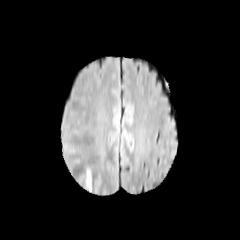
FLAIR MR image.
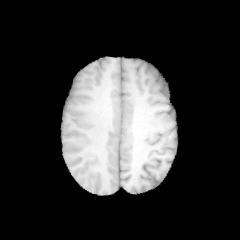
T1-weighted MR.
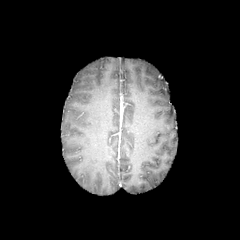
Post-contrast T1-weighted MR.
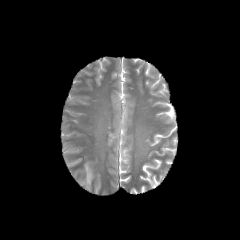
T2-weighted MR.
The edema is located at <bbox>83, 165, 92, 186</bbox>.